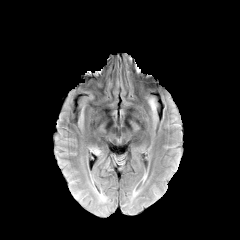
FLAIR magnetic resonance.
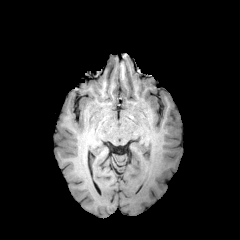
Same slice, T1-weighted MR image.
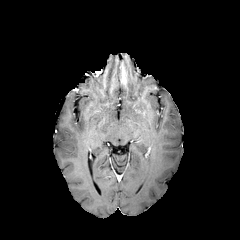
Same slice, post-contrast T1-weighted magnetic resonance.
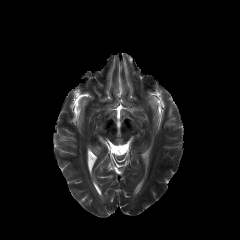
T2-weighted MRI of the same slice.
Edema at (left=148, top=98, right=157, bottom=119).